FLAIR MR image.
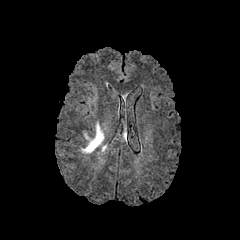
T1-weighted magnetic resonance.
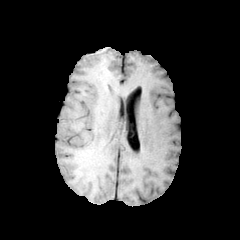
Post-contrast T1-weighted MR image.
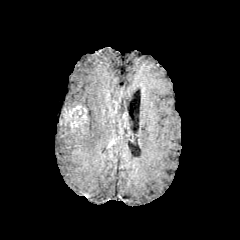
T2-weighted MRI.
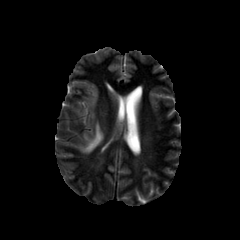
Brain
• non-enhancing tumor core: (60,106,86,124)
• edema: (80,121,104,153)